FLAIR magnetic resonance.
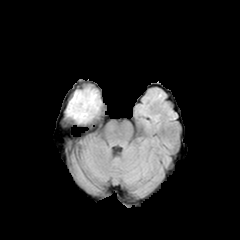
T1-weighted MR.
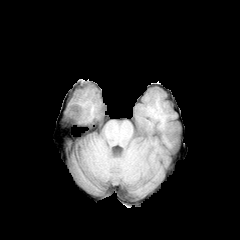
Post-contrast T1-weighted MR image.
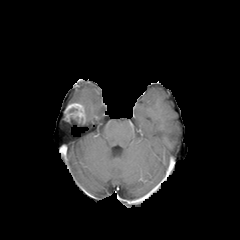
T2-weighted MR.
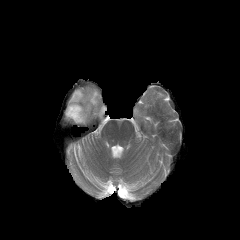
Brain.
The enhancing tumor is bounded by <bbox>65, 103, 85, 122</bbox>. The edema is at <bbox>68, 88, 101, 122</bbox>.